Slice index 84
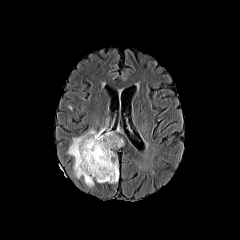
FLAIR MR.
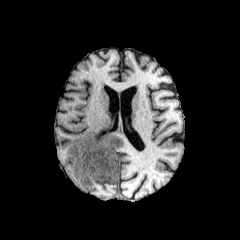
Same slice, T1-weighted magnetic resonance.
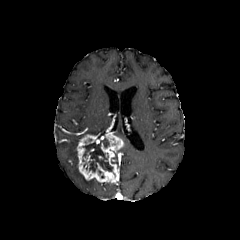
Same slice, post-contrast T1-weighted MR.
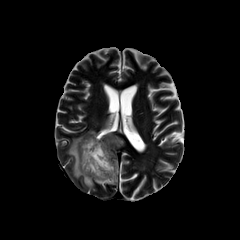
T2-weighted MR image of the same slice.
Enhancing tumor: (x1=77, y1=131, x2=124, y2=184).
Edema: (x1=66, y1=136, x2=83, y2=178), (x1=84, y1=177, x2=94, y2=188).
Non-enhancing tumor core: (x1=82, y1=138, x2=113, y2=172).